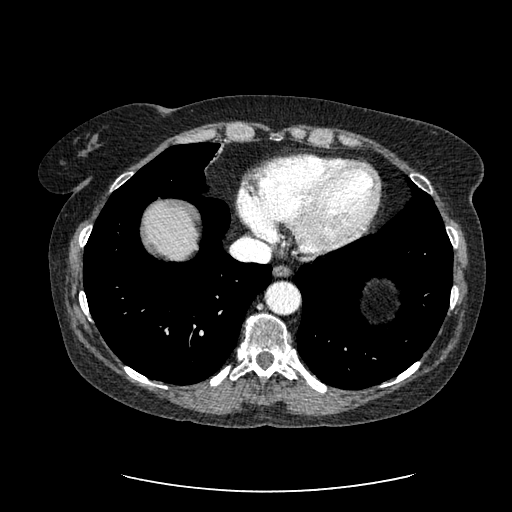
Abdomen, CT image
The liver is bounded by left=143, top=203, right=197, bottom=259.